Computed tomography; Slice 67 of 122

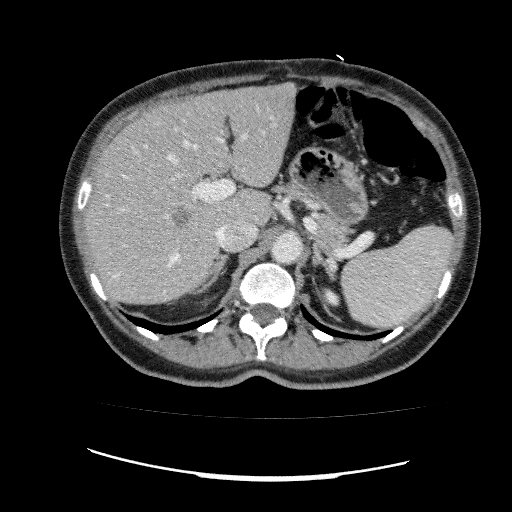 Findings:
* liver: x1=83, y1=83, x2=295, y2=304
* kidney: x1=327, y1=292, x2=335, y2=303
* hepatic lesion: x1=171, y1=206, x2=191, y2=228